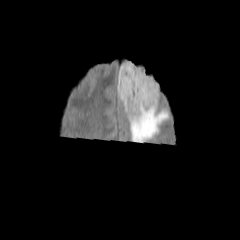
FLAIR MR image.
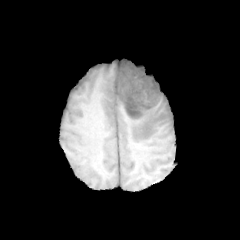
T1-weighted MR image.
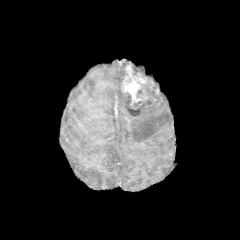
Post-contrast T1-weighted magnetic resonance.
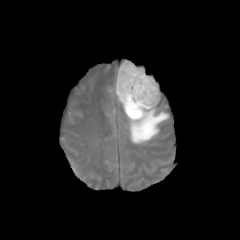
T2-weighted magnetic resonance of the same slice.
<segmentation>
  <non-enhancing_tumor_core>{"x1": 125, "y1": 78, "x2": 159, "y2": 116}</non-enhancing_tumor_core>
  <enhancing_tumor>{"x1": 121, "y1": 64, "x2": 154, "y2": 105}</enhancing_tumor>
  <edema>{"x1": 115, "y1": 60, "x2": 169, "y2": 143}</edema>
</segmentation>